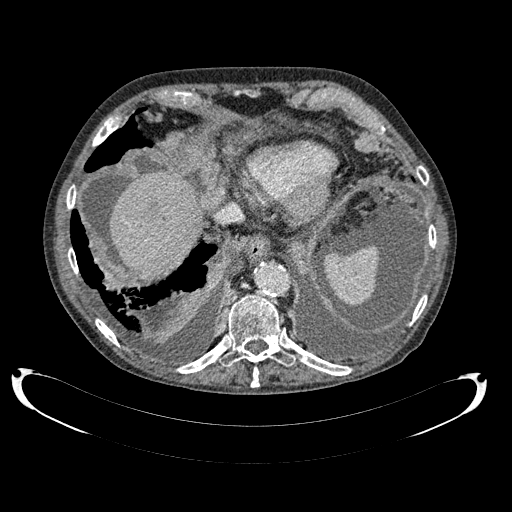 CT, 512x512, Liver
hepatic_lesion:
  - [x1=142, y1=201, x2=158, y2=217]
liver:
  - [x1=109, y1=172, x2=204, y2=281]